CT image. Slice index 450. Field of view 350x350 mm.

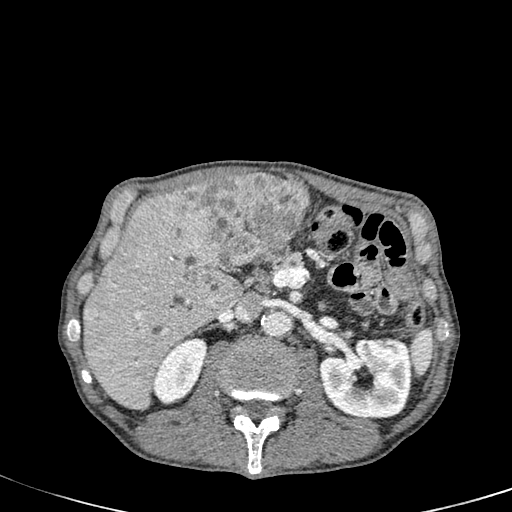

Liver lesion — left=183, top=174, right=309, bottom=272; left=186, top=271, right=198, bottom=282; left=202, top=274, right=209, bottom=283.
Kidney — left=320, top=340, right=410, bottom=417; left=153, top=339, right=205, bottom=402.
Liver — left=83, top=185, right=241, bottom=409.